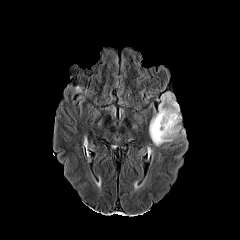
FLAIR magnetic resonance.
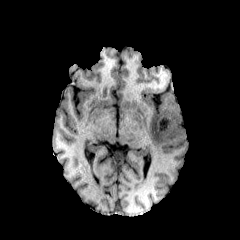
T1-weighted MR.
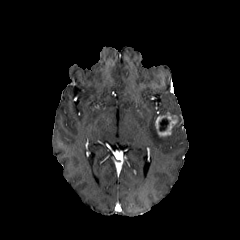
Same slice, post-contrast T1-weighted MR.
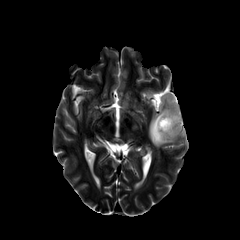
Same slice, T2-weighted MR image.
Image size 240x240, Brain
Non-enhancing tumor core: bounding box box(160, 119, 169, 131).
Edema: bounding box box(149, 93, 185, 148).
Enhancing tumor: bounding box box(155, 110, 177, 137).